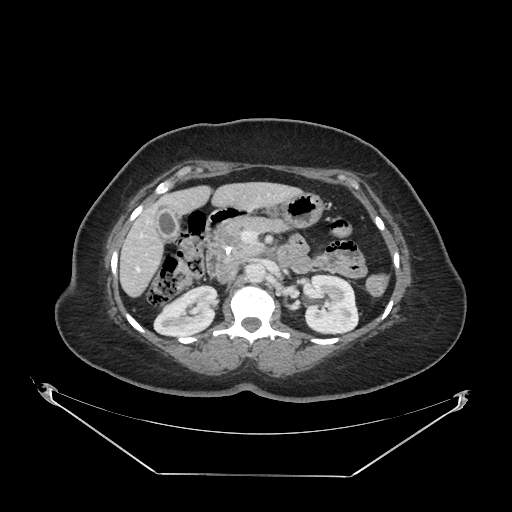
CT scan slice
Pancreas: bounding box bbox=[215, 217, 290, 280].
Pancreatic tumor: bounding box bbox=[222, 229, 238, 245].